Computed tomography | Abdomen | Slice 413/751
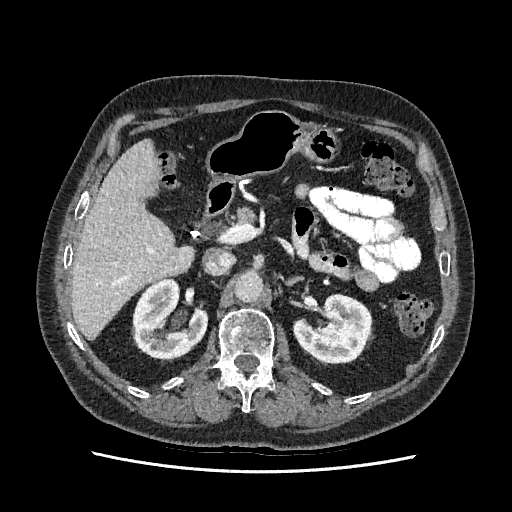 The liver is at (x1=72, y1=140, x2=192, y2=338). 2 kidney regions are located at (x1=294, y1=295, x2=370, y2=362), (x1=133, y1=280, x2=207, y2=357).